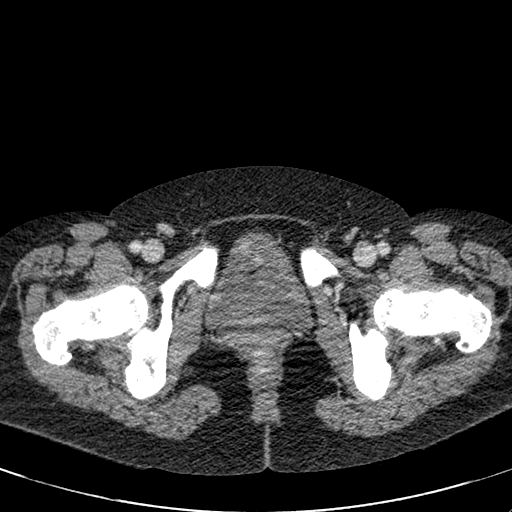
Computed tomography | Pelvis
Urinary bladder at [206, 232, 313, 333].